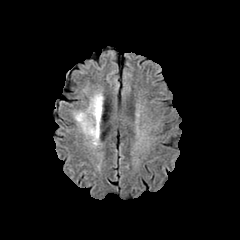
FLAIR MRI.
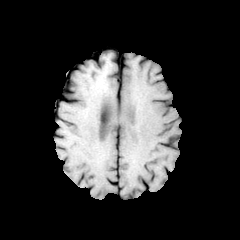
T1-weighted MRI.
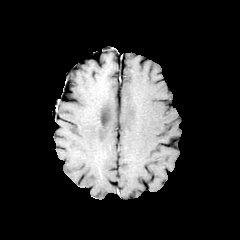
Post-contrast T1-weighted MR.
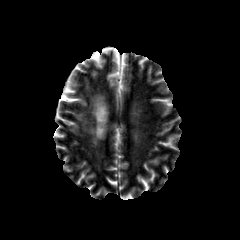
T2-weighted MR of the same slice.
Brain, Image size 240x240
<segmentation>
  <edema>region(73, 93, 103, 147)</edema>
</segmentation>